FLAIR MR.
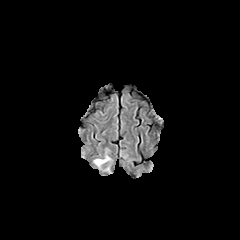
T1-weighted MRI.
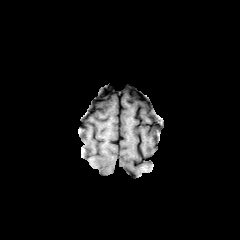
Post-contrast T1-weighted MR image.
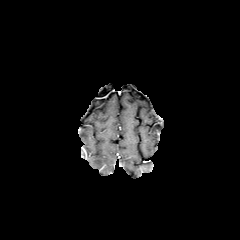
T2-weighted MR.
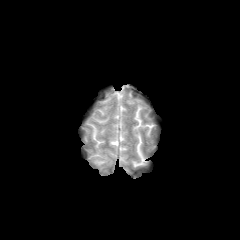
edema: 94,156,109,166